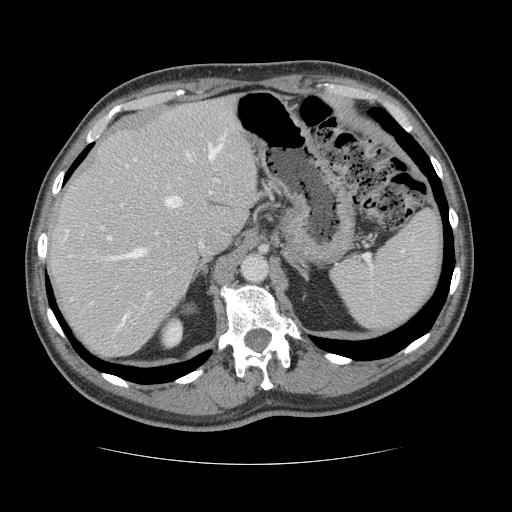

Abdomen, CT image

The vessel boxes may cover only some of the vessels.
The principal 15 hepatic vessel regions (of 18) appear at 106, 247, 146, 259; 199, 241, 202, 246; 68, 254, 72, 256; 107, 236, 110, 239; 186, 152, 191, 159; 118, 313, 128, 328; 167, 186, 169, 187; 120, 204, 122, 205; 125, 164, 127, 166; 100, 226, 103, 228; 147, 292, 149, 295; 214, 179, 218, 181; 165, 196, 180, 206; 90, 302, 92, 304; 208, 131, 225, 159.